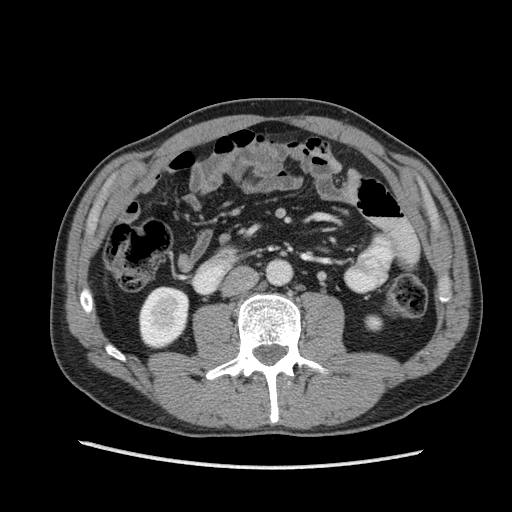 CT

- kidney: [x1=140, y1=288, x2=187, y2=346]